CT slice | Field of view 400 mm wide, 0.80 mm slice spacing 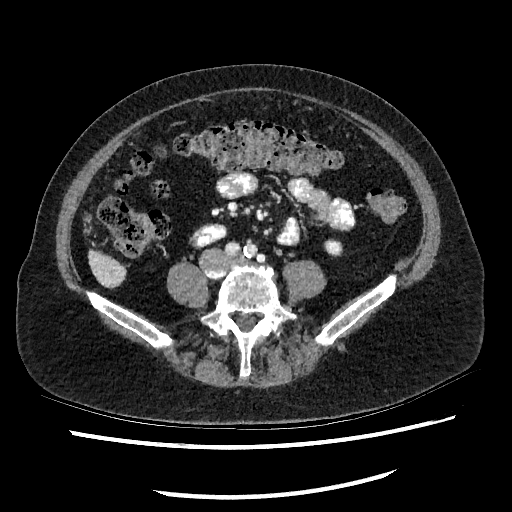
The kidney lies within [327,242,338,252]. The liver is at [88,251,124,285].